CT scan slice; Image size 512x512; Image width 396 mm
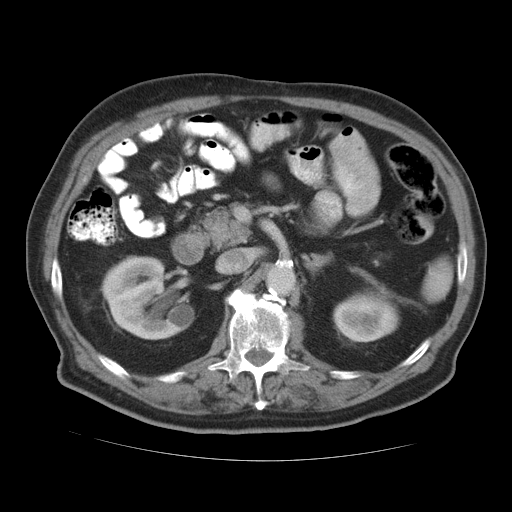
The spleen is located at (424,259,452,302).